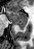 MR image
The posterior hippocampus appears at bbox(15, 23, 25, 29). The anterior hippocampus lies within bbox(6, 10, 26, 22).